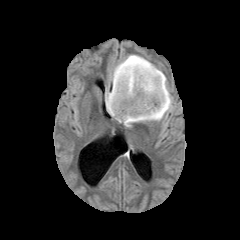
FLAIR magnetic resonance.
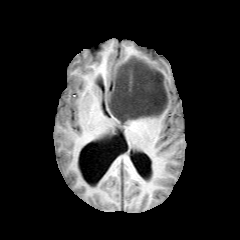
T1-weighted magnetic resonance of the same slice.
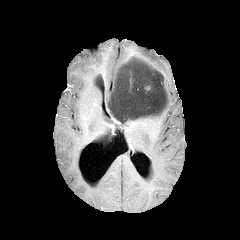
Post-contrast T1-weighted MR.
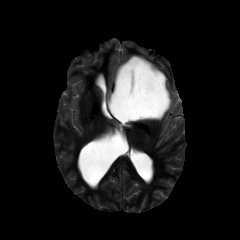
Same slice, T2-weighted magnetic resonance.
240x240
<segmentation>
  <non-enhancing_tumor_core>bbox=[108, 57, 168, 123]</non-enhancing_tumor_core>
  <edema>bbox=[104, 53, 173, 128]</edema>
</segmentation>